Slice 413 of 624, CT scan slice, Liver, Field of view 350x350 mm

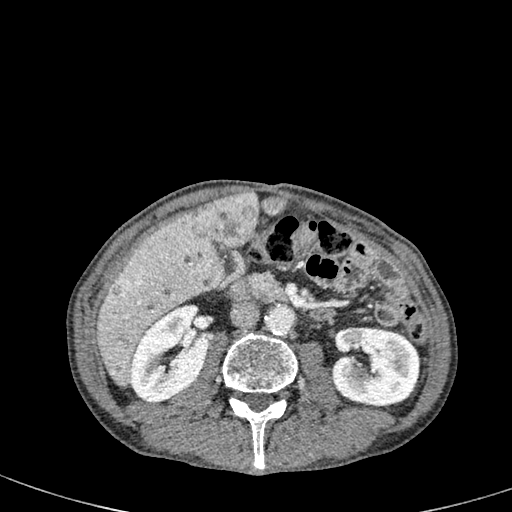

Liver: bounding box [97, 202, 225, 385].
Kidney: bounding box [129, 305, 210, 400], [333, 328, 418, 405].
Liver lesion: bounding box [195, 192, 284, 245], [113, 287, 120, 295].